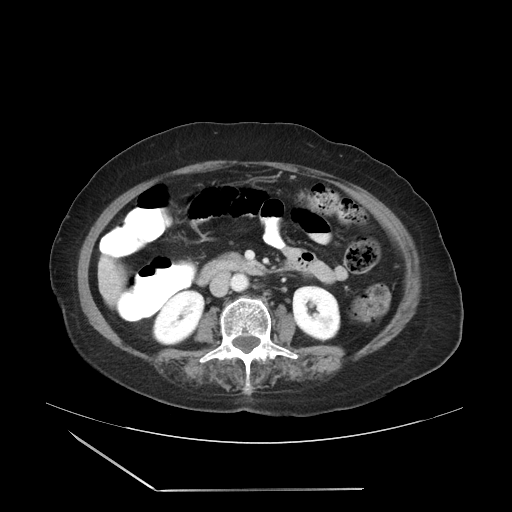
Computed tomography

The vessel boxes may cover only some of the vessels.
Hepatic vessel = 103:259:106:262.